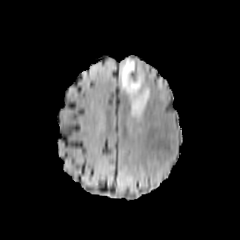
FLAIR MR image.
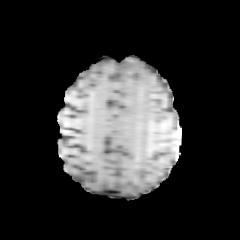
T1-weighted MR.
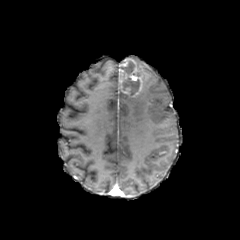
Post-contrast T1-weighted MRI.
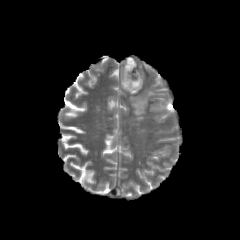
T2-weighted MRI of the same slice.
Image size 240x240, Head
Findings:
- edema: region(129, 67, 151, 117)
- enhancing tumor: region(119, 58, 143, 91)
- non-enhancing tumor core: region(121, 77, 140, 96); region(120, 61, 134, 76)